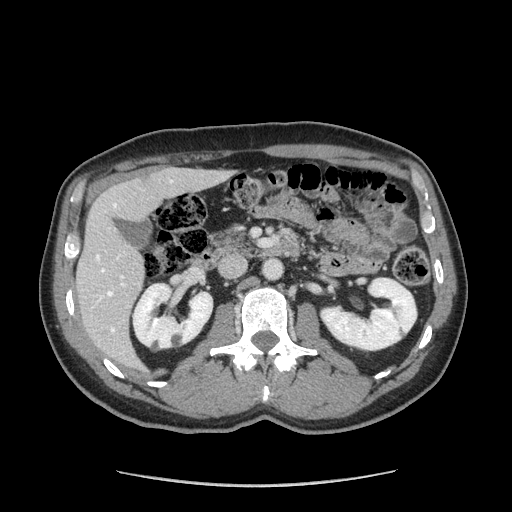
CT.

Pancreas: l=211, t=229, r=257, b=256.